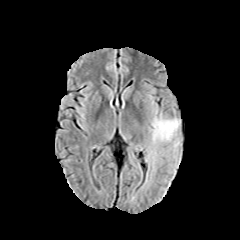
FLAIR magnetic resonance.
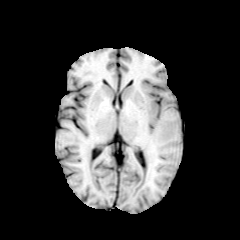
T1-weighted magnetic resonance.
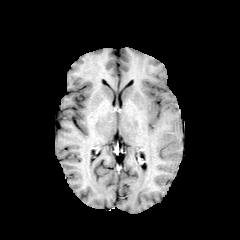
Same slice, post-contrast T1-weighted MR.
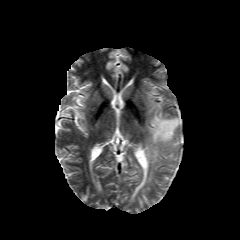
T2-weighted magnetic resonance.
Brain | Image size 240x240
Annotated regions:
* edema: l=142, t=109, r=180, b=165